CT slice, Field of view 415x415 mm, Liver
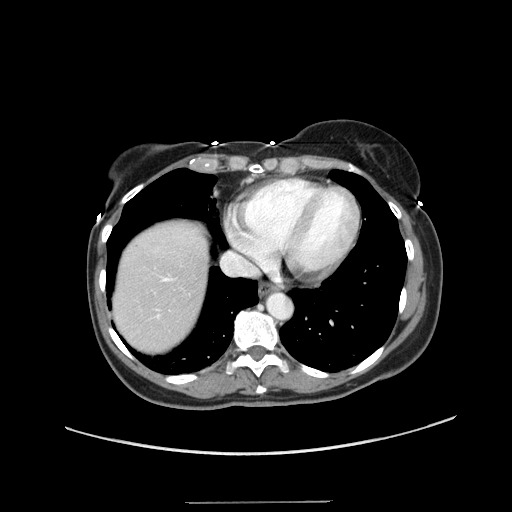
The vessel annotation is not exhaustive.
{
  "hepatic_vessel": [
    "163:278:169:280",
    "222:252:255:275"
  ]
}